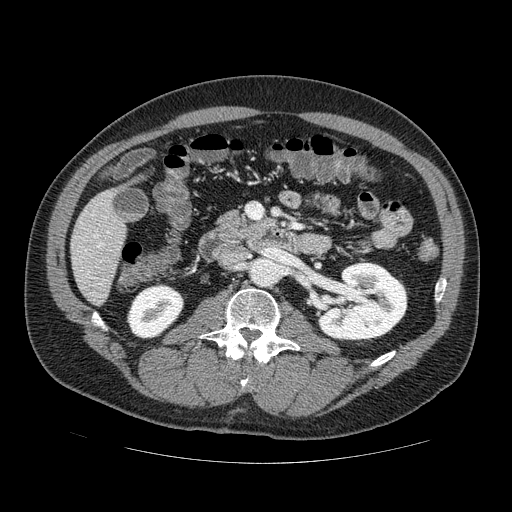

CT.

<segmentation>
  <pancreas>[219,211,274,241]</pancreas>
</segmentation>